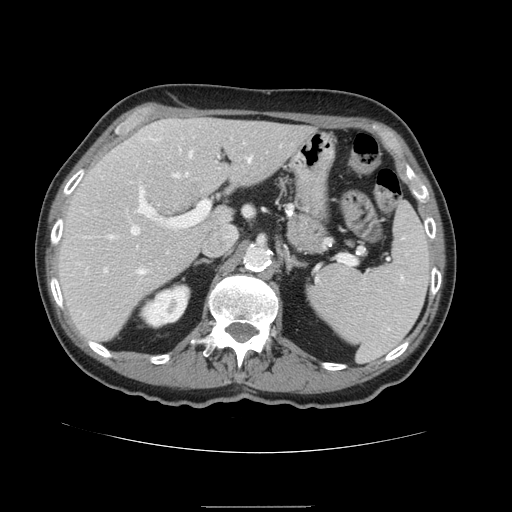

512x512 px. CT slice.

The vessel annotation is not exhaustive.
Segmented structures:
- hepatic vessel: (left=189, top=152, right=192, bottom=155), (left=248, top=157, right=251, bottom=161), (left=137, top=269, right=145, bottom=273), (left=131, top=226, right=139, bottom=234), (left=174, top=173, right=179, bottom=176), (left=185, top=173, right=188, bottom=175), (left=166, top=200, right=209, bottom=227), (left=215, top=212, right=237, bottom=247), (left=136, top=187, right=154, bottom=216), (left=105, top=268, right=107, bottom=270), (left=109, top=235, right=114, bottom=237), (left=213, top=234, right=216, bottom=241), (left=205, top=250, right=210, bottom=254)